Field of view 240 mm wide, 1.00 mm slice spacing | Slice 120 of 155 | Head
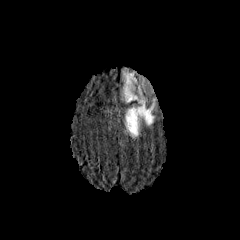
FLAIR MRI.
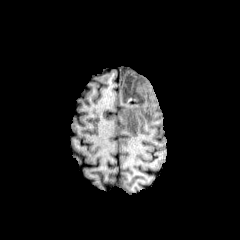
Same slice, T1-weighted magnetic resonance.
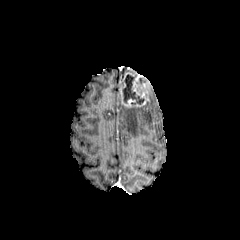
Post-contrast T1-weighted MRI.
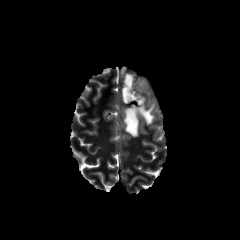
T2-weighted magnetic resonance.
enhancing_tumor:
  - box=[119, 69, 152, 109]
non-enhancing_tumor_core:
  - box=[122, 74, 144, 103]
edema:
  - box=[124, 107, 156, 137]